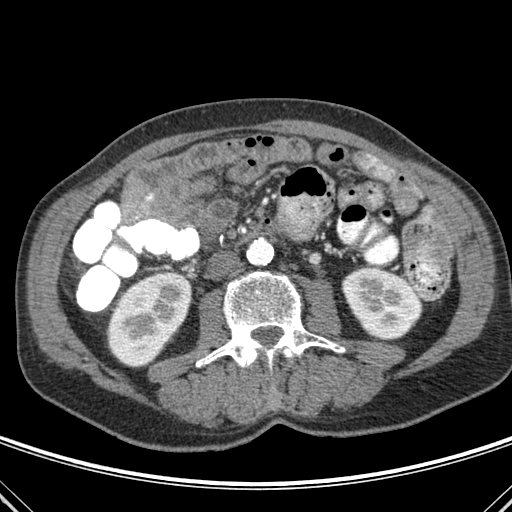
CT. 512x512.
Kidney: bounding box (343,268,420,338), (109,274,190,365).
Bone: bounding box (196,271,344,375), (270,377,276,397).